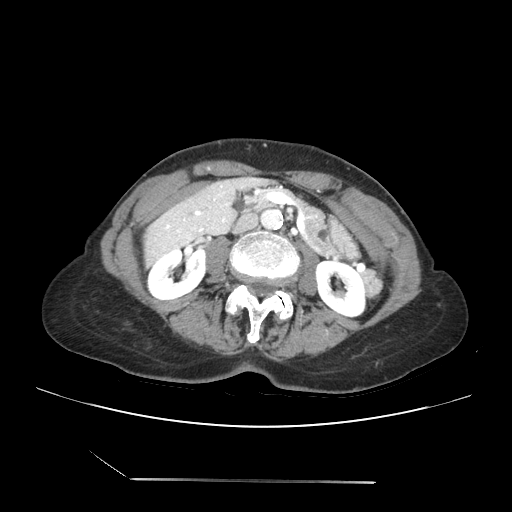

Abdomen | CT image
pancreas: (left=233, top=186, right=343, bottom=260) | pancreatic tumor: (left=318, top=229, right=328, bottom=242)